CT scan slice, Field of view 386 mm wide, 1.50 mm slice spacing, 512x512 px, Abdomen 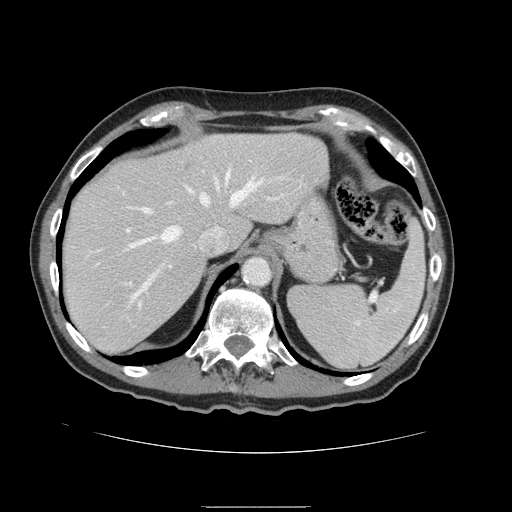

Annotated regions:
- spleen: x1=288 y1=220 x2=425 y2=369